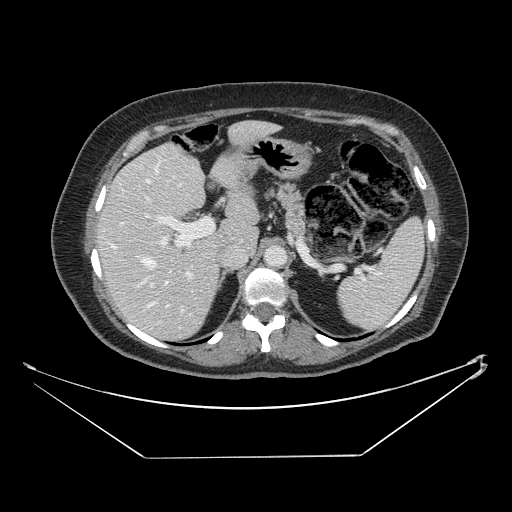
Abdomen | CT scan slice

The pancreas appears at {"x1": 263, "y1": 180, "x2": 306, "y2": 243}.